Slice index 125; Brain
FLAIR MR.
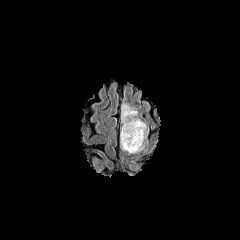
T1-weighted MRI.
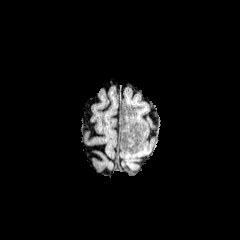
Post-contrast T1-weighted MR image.
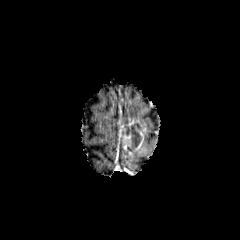
T2-weighted MRI.
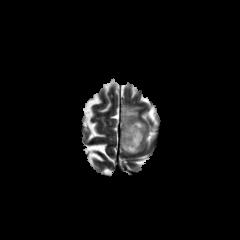
2 enhancing tumor regions appear at <bbox>126, 118, 147, 153</bbox>, <bbox>121, 125, 132, 157</bbox>. The non-enhancing tumor core lies within <bbox>124, 122, 142, 148</bbox>. The edema lies within <bbox>121, 102, 138, 122</bbox>.